Image width 477 mm, Slice 24 of 102, CT
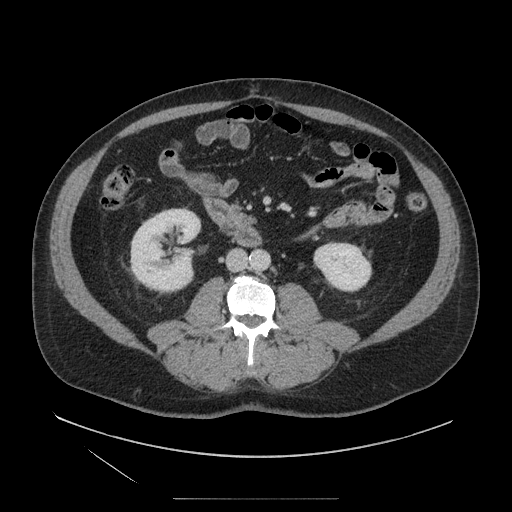

Segmented structures:
• pancreas: (left=218, top=207, right=244, bottom=239)